Abdomen; Computed tomography; Slice index 608

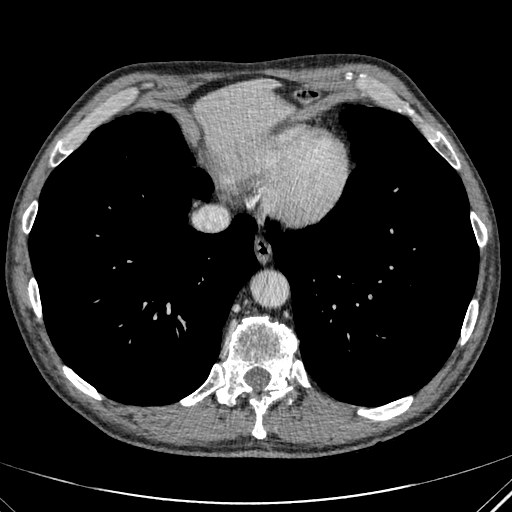 {"liver": ["bbox=[193, 79, 293, 157]"]}